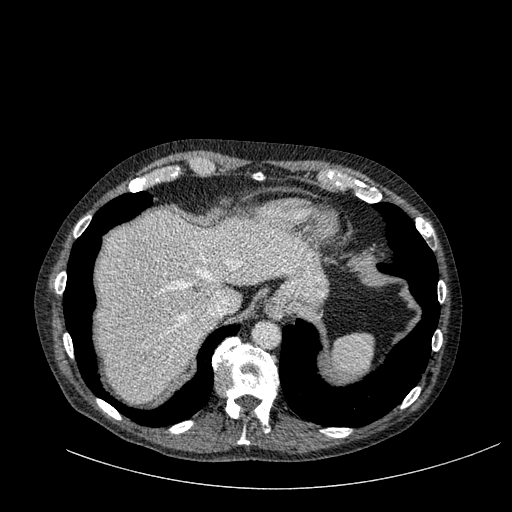

CT slice | 512x512 px
Liver = 97, 212, 304, 402.